T2-weighted MR.
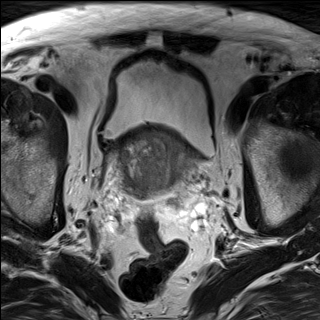
ADC MR image.
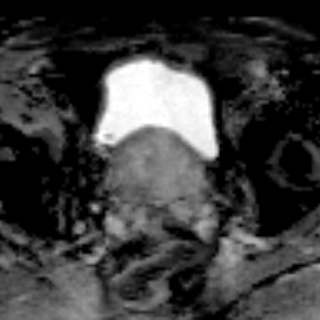
The prostate transition zone lies within 113:132:193:199.